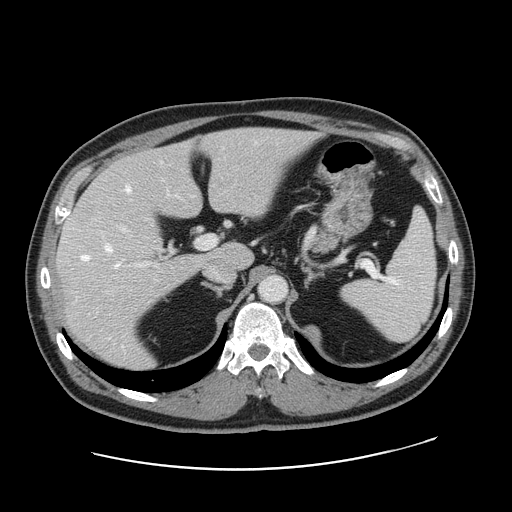

Image size 512x512; CT slice

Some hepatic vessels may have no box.
Liver tumor — 72:208:92:226.
Hepatic vessel — 210:181:216:207, 123:184:130:191, 158:247:162:250, 120:226:126:231, 106:244:110:251, 154:263:158:266, 201:135:209:145, 167:192:169:194, 186:141:191:144, 168:247:174:252, 107:290:109:292, 255:140:255:143, 116:262:119:266, 135:261:150:265, 81:254:89:259.